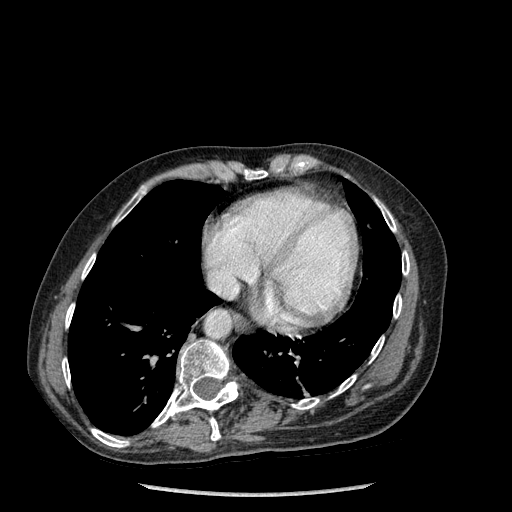

CT slice | Thorax

• lung: left=68, top=180, right=225, bottom=435; left=232, top=179, right=401, bottom=398
• bone: left=393, top=294, right=401, bottom=318; left=65, top=303, right=74, bottom=328; left=330, top=375, right=356, bottom=397; left=244, top=169, right=267, bottom=179; left=375, top=199, right=396, bottom=232; left=113, top=186, right=145, bottom=224; left=209, top=417, right=220, bottom=440; left=369, top=336, right=384, bottom=363; left=62, top=358, right=70, bottom=387; left=291, top=398, right=319, bottom=409; left=402, top=250, right=409, bottom=275; left=91, top=428, right=129, bottom=447; left=152, top=339, right=238, bottom=427; left=81, top=253, right=95, bottom=279